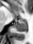
MRI | Medial temporal lobe
The posterior hippocampus is located at 15,20,26,31. The anterior hippocampus is located at 20,19,23,19.